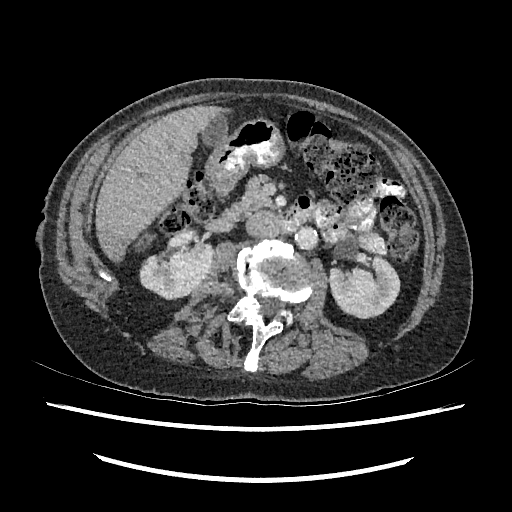

CT slice
Annotated regions:
- liver: rect(97, 105, 221, 261)
- kidney: rect(330, 253, 399, 317); rect(140, 244, 213, 298)
- liver lesion: rect(107, 233, 128, 250)